CT image. Image width 367 mm. 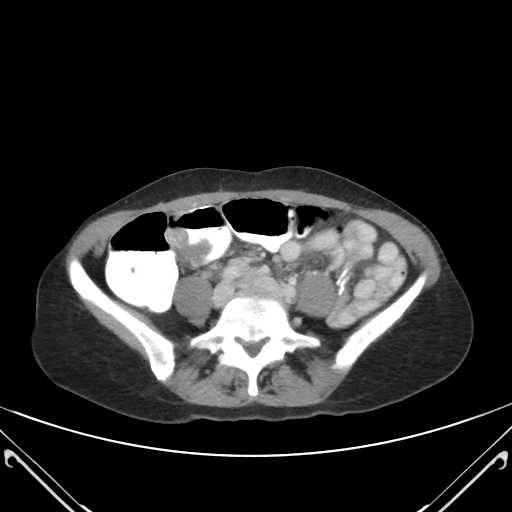

Segmented structures:
• colon tumor: (166, 228, 214, 265)